CT image, Abdomen 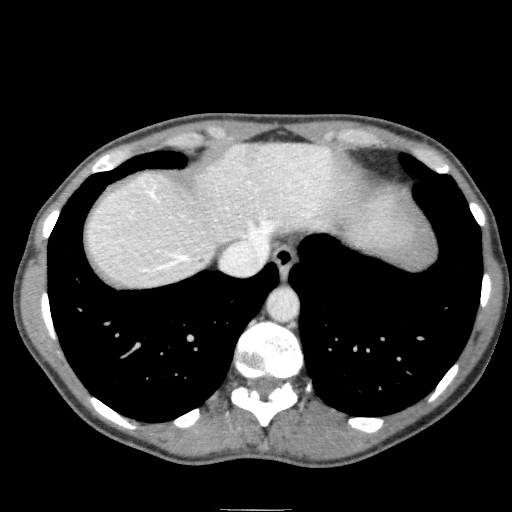

Findings:
• liver: (x1=85, y1=142, x2=434, y2=290)
• focal liver lesion: (x1=333, y1=222, x2=343, y2=231)